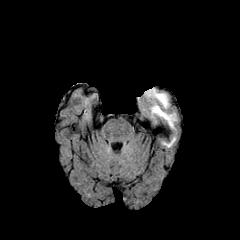
FLAIR magnetic resonance.
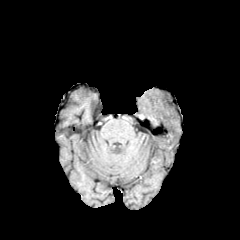
Same slice, T1-weighted MRI.
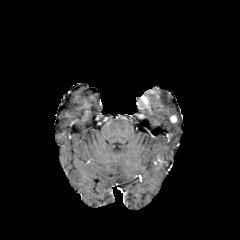
Same slice, post-contrast T1-weighted magnetic resonance.
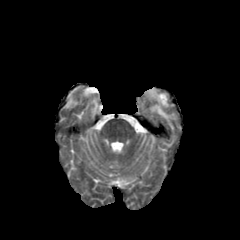
T2-weighted MR image.
Non-enhancing tumor core = 149 94 157 110.
Enhancing tumor = 138 89 159 109.
Edema = 162 136 175 147, 151 93 174 129.